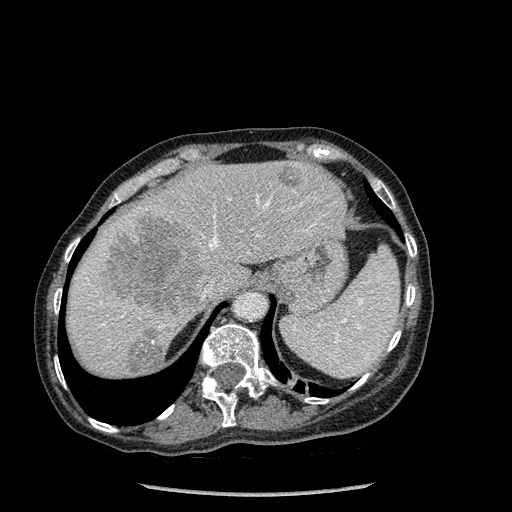

Image size 512x512 | Liver | CT slice
Liver lesion at 279:166:298:187, 100:213:205:313, 128:327:164:372.
Bone at 406:284:415:306, 89:418:117:432, 405:233:416:257, 64:238:79:262, 158:404:174:419, 109:190:124:206, 386:330:400:351, 304:397:328:404, 200:323:276:426, 54:356:66:388, 53:288:61:314, 351:373:369:389, 372:180:395:209.
Liver at 67:160:347:378.
Lung at 260:300:343:397, 58:315:207:425, 365:184:399:231, 68:233:93:276.